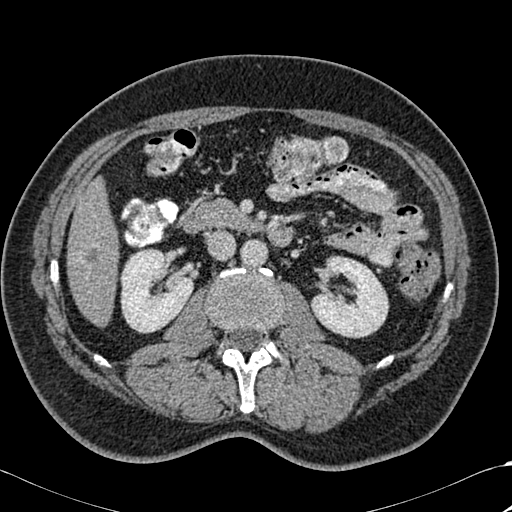

CT | Liver

The liver appears at box(68, 178, 117, 325). 2 kidney regions are bounded by box(312, 257, 387, 336); box(121, 250, 192, 332). 2 bone regions are located at box(220, 337, 279, 412); box(205, 268, 281, 333). The liver lesion is located at box(83, 249, 103, 262).